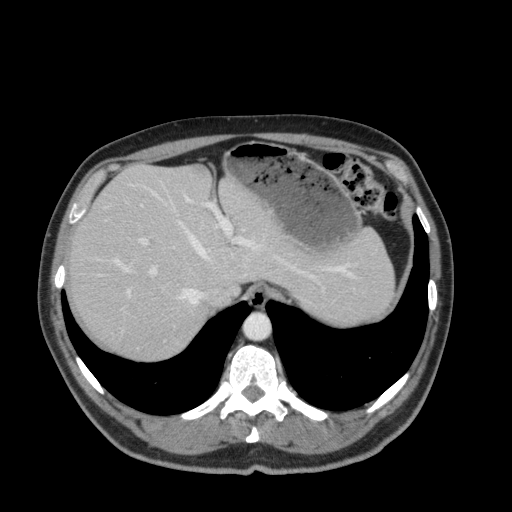

CT scan slice | Abdomen
The liver appears at <bbox>71, 165, 392, 359</bbox>.